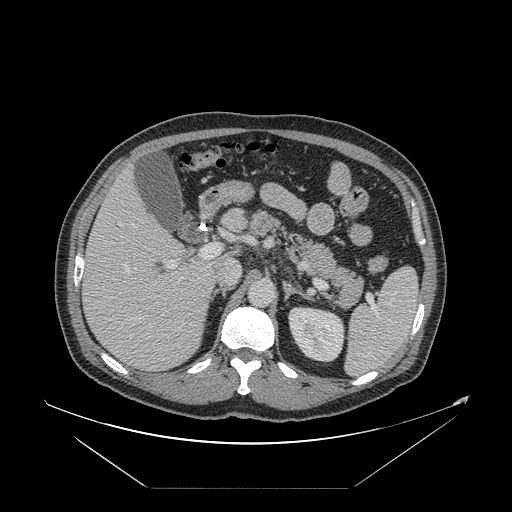 Image size 512x512. CT slice. Liver.

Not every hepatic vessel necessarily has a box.
Hepatic vessel at (225,260,239,283), (124,266,129,273), (164,260,176,269), (137,318,141,319), (131,224,133,226), (200,243,220,259), (202,292,206,296).